Slice 396 of 466; CT slice
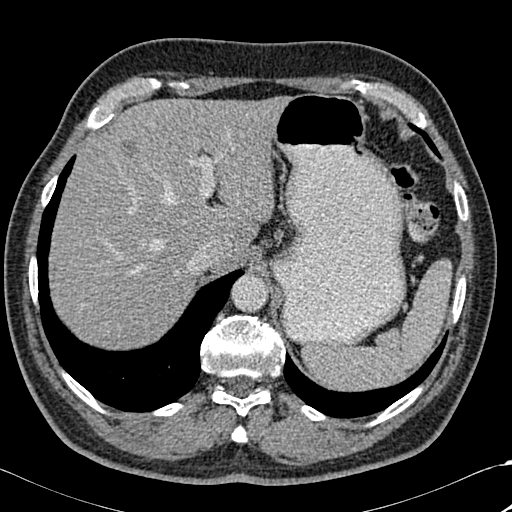
Liver lesion — (120, 139, 139, 157).
Bone — (371, 388, 421, 425), (41, 177, 56, 205), (353, 81, 426, 127), (132, 79, 159, 95), (454, 183, 467, 220), (232, 426, 246, 441), (453, 278, 465, 320), (29, 258, 37, 301), (200, 315, 285, 415), (63, 373, 102, 411), (301, 406, 324, 420), (154, 403, 181, 415), (87, 103, 113, 128).
Liver — (217, 256, 236, 264), (49, 97, 283, 349).
Lung — (37, 156, 243, 412), (431, 206, 438, 216), (409, 124, 440, 158), (283, 333, 446, 417).